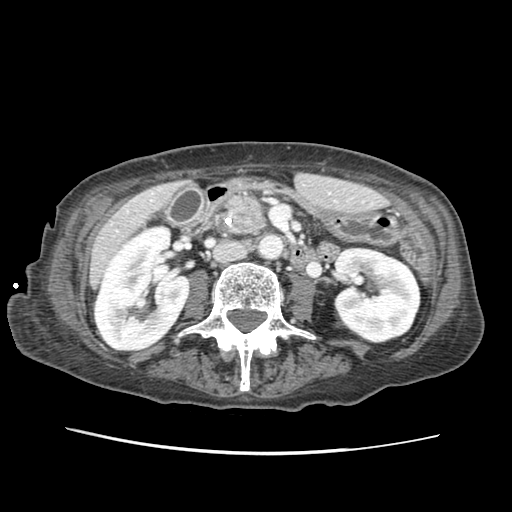 CT scan slice
Annotated regions:
* pancreas: bbox=[230, 197, 266, 234]
* pancreatic tumor: bbox=[234, 202, 261, 229]